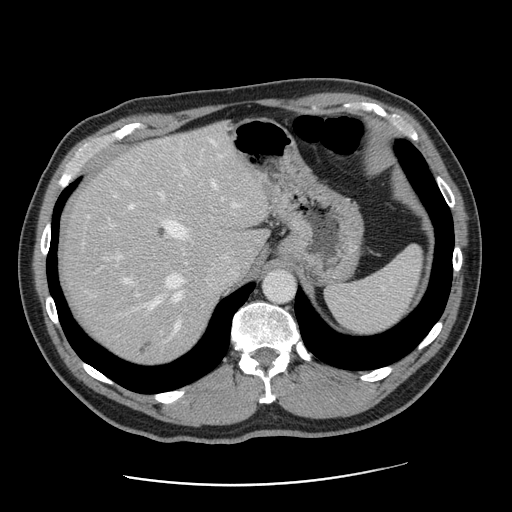

512x512, CT, Liver
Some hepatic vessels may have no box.
15 hepatic vessel regions are located at region(213, 181, 216, 185); region(166, 275, 181, 287); region(115, 251, 121, 257); region(175, 324, 179, 332); region(173, 292, 181, 300); region(202, 244, 238, 284); region(131, 204, 133, 207); region(122, 278, 129, 281); region(211, 140, 213, 142); region(136, 293, 138, 294); region(232, 202, 238, 206); region(146, 300, 158, 309); region(223, 197, 224, 199); region(164, 220, 186, 236); region(160, 192, 163, 196). 2 liver tumor regions appear at region(155, 226, 167, 238); region(134, 337, 157, 358).